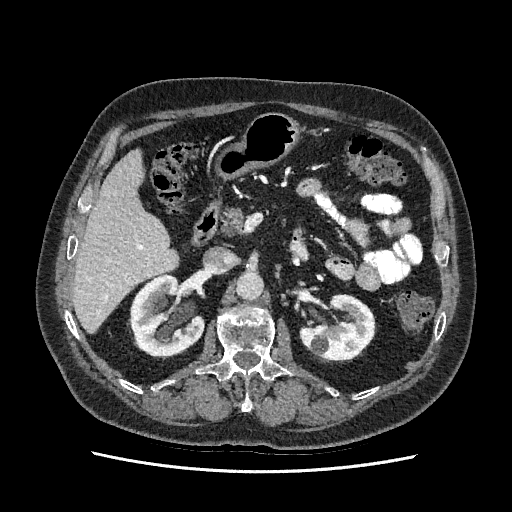 Abdomen; CT slice
Kidney at bbox(301, 295, 373, 359); bbox(131, 275, 203, 355).
Liver at bbox(74, 150, 179, 332).